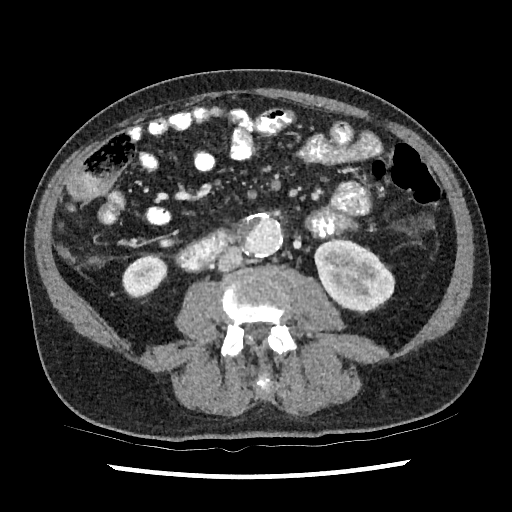 CT, 512x512

Kidney at (315,240,394,310), (123,256,166,296).